FLAIR MR.
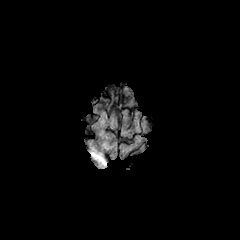
T1-weighted MR image.
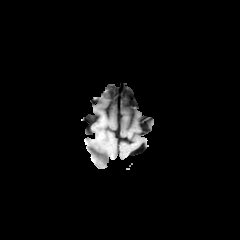
Post-contrast T1-weighted MRI.
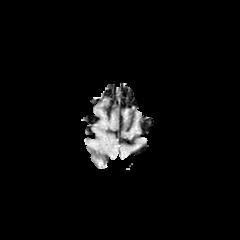
T2-weighted magnetic resonance.
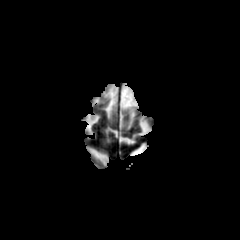
Head.
<segmentation>
  <edema>box=[91, 152, 106, 165]</edema>
</segmentation>